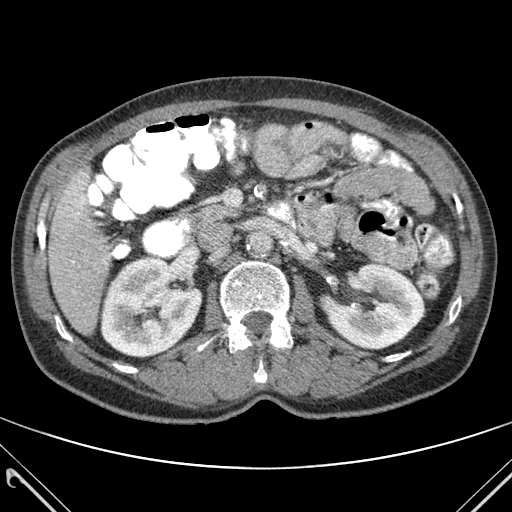
512x512 px, CT slice
Liver = l=49, t=175, r=109, b=331.
Bone = l=221, t=262, r=292, b=352; l=114, t=364, r=136, b=372; l=450, t=298, r=460, b=322; l=386, t=352, r=409, b=361; l=55, t=316, r=71, b=340; l=254, t=362, r=266, b=382; l=38, t=221, r=45, b=249.
Kidney = l=102, t=258, r=200, b=355; l=325, t=265, r=423, b=348.